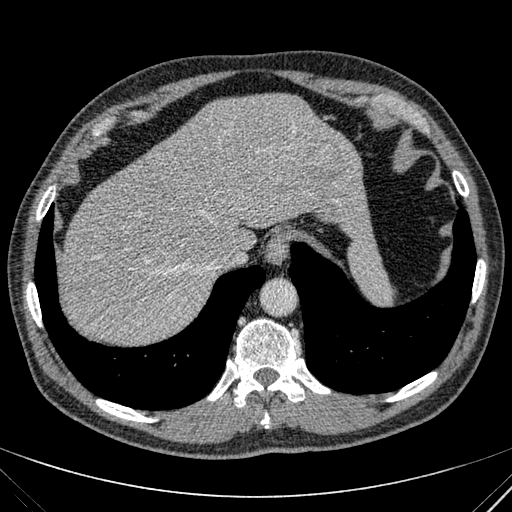 CT scan slice.

Liver = 58 93 376 344.